240x240 | Slice index 73 | Head
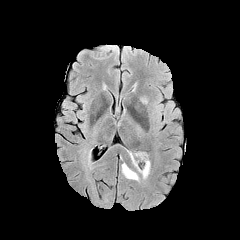
FLAIR magnetic resonance.
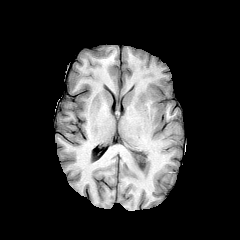
Same slice, T1-weighted MR.
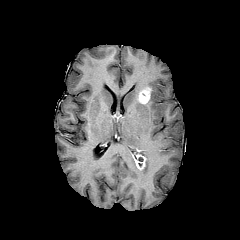
Post-contrast T1-weighted MRI of the same slice.
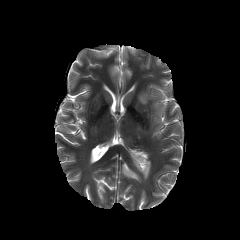
T2-weighted magnetic resonance.
2 edema regions are located at box=[121, 162, 139, 182]; box=[127, 150, 150, 179]. 2 enhancing tumor regions appear at box=[135, 154, 146, 168]; box=[137, 87, 150, 103].